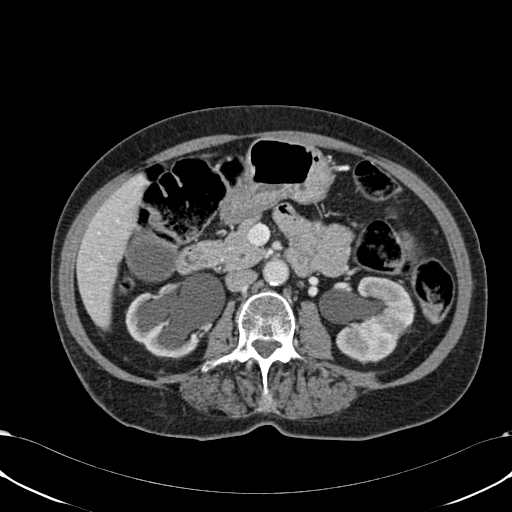 CT scan slice
Liver: 76,174,144,327.
Kidney: 336,277,414,361; 126,291,226,357.